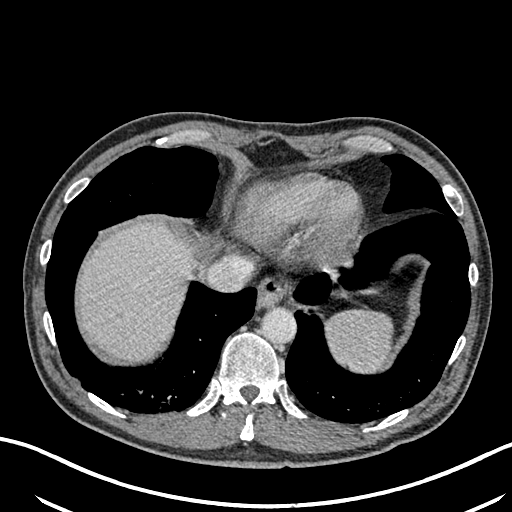
512x512; CT image
Liver at box(77, 223, 190, 359).